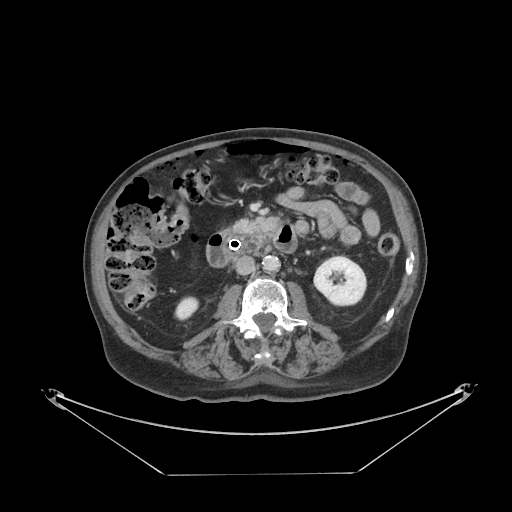

CT slice

The pancreas is at [232, 218, 273, 236].